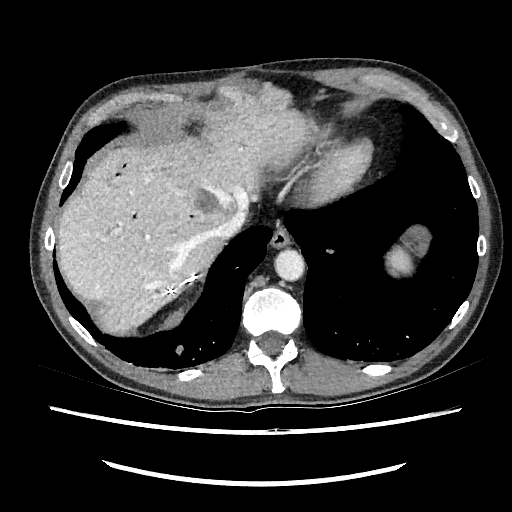

Computed tomography
Liver at bbox=[59, 85, 314, 331].
Hepatic lesion at bbox=[196, 188, 221, 213].